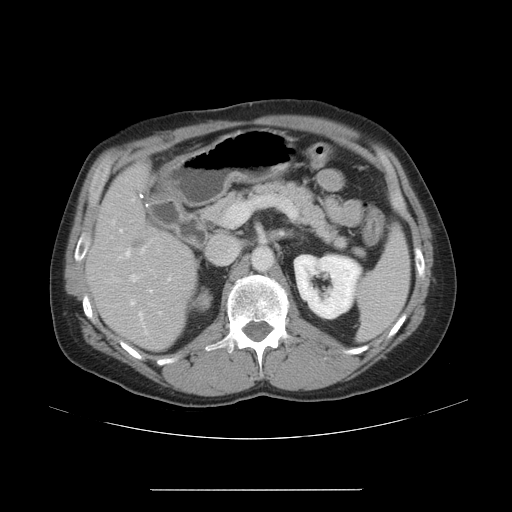 Abdomen. CT. 512x512. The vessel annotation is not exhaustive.
liver tumor: x1=134 y1=240 x2=143 y2=247 | hepatic vessel: x1=120 y1=229 x2=122 y2=231, x1=126 y1=250 x2=130 y2=256, x1=130 y1=274 x2=137 y2=281, x1=150 y1=290 x2=152 y2=292, x1=131 y1=301 x2=134 y2=304, x1=140 y1=246 x2=145 y2=253, x1=149 y1=303 x2=152 y2=304, x1=139 y1=312 x2=147 y2=333